CT slice. 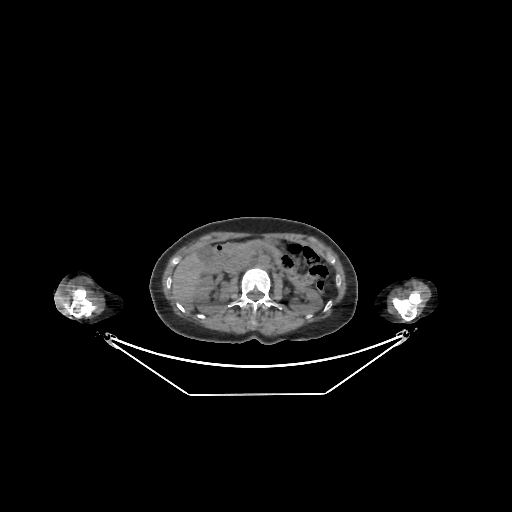
Kidney — x1=193, y1=272, x2=231, y2=313; x1=289, y1=285, x2=323, y2=318.
Liver — x1=172, y1=252, x2=214, y2=304.